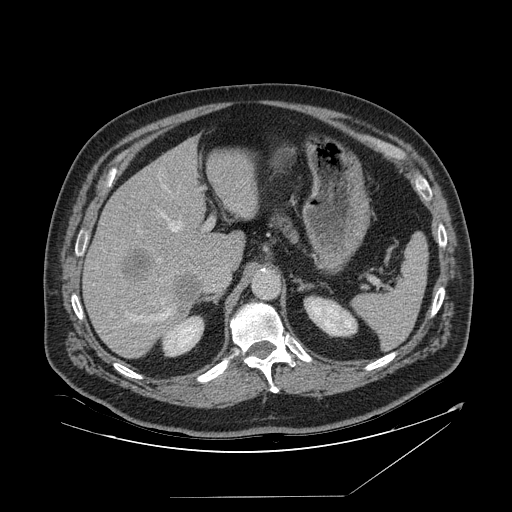 CT image
Annotated regions:
• spleen: x1=352 y1=235 x2=427 y2=348